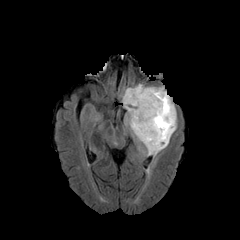
FLAIR MRI.
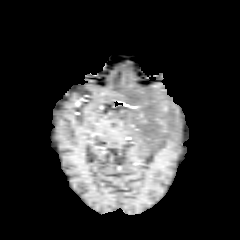
T1-weighted MR of the same slice.
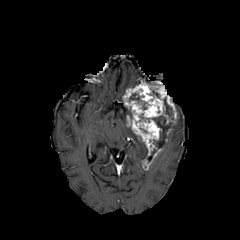
Post-contrast T1-weighted MR.
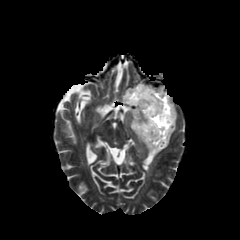
T2-weighted MR.
240x240 px
Enhancing tumor: bounding box bbox(123, 84, 176, 155).
Edema: bounding box bbox(118, 84, 138, 104); bbox(151, 113, 177, 159); bbox(123, 106, 148, 156).
Non-enhancing tumor core: bounding box bbox(163, 97, 173, 119); bbox(130, 93, 146, 109); bbox(138, 114, 171, 148).